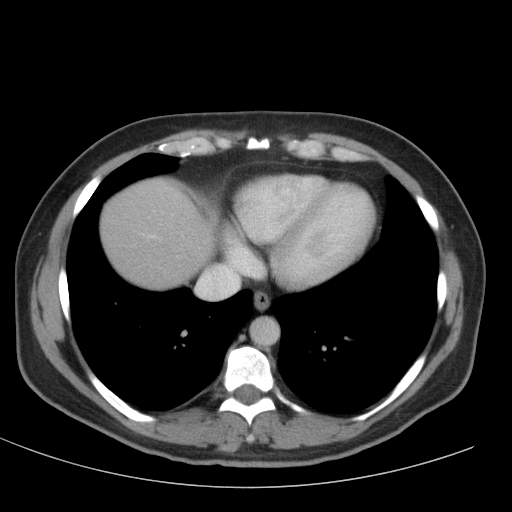
Abdomen; CT image
Liver — 102,179,214,287; 201,268,212,277.